CT slice. Image size 512x512.
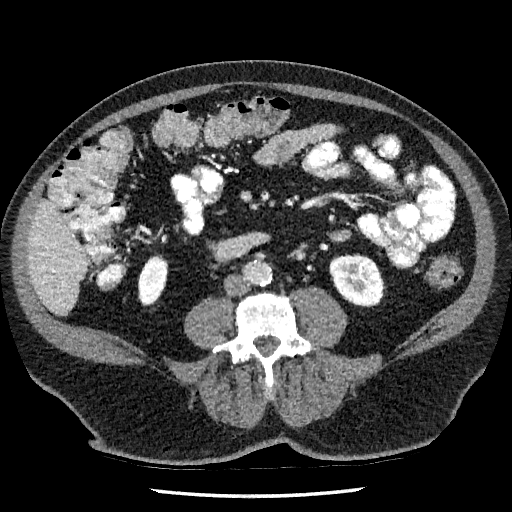

2 kidney regions appear at x1=139, y1=257, x2=166, y2=303; x1=330, y1=256, x2=382, y2=305. The liver lies within x1=28, y1=199, x2=86, y2=315.